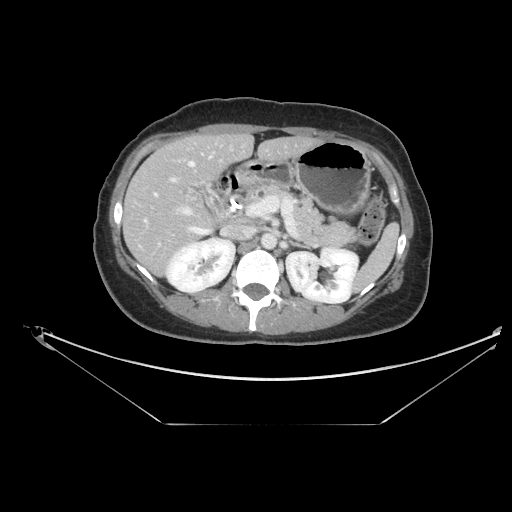

CT slice, 512x512

Pancreas — <bbox>255, 185, 283, 199</bbox>, <bbox>293, 197, 357, 248</bbox>.